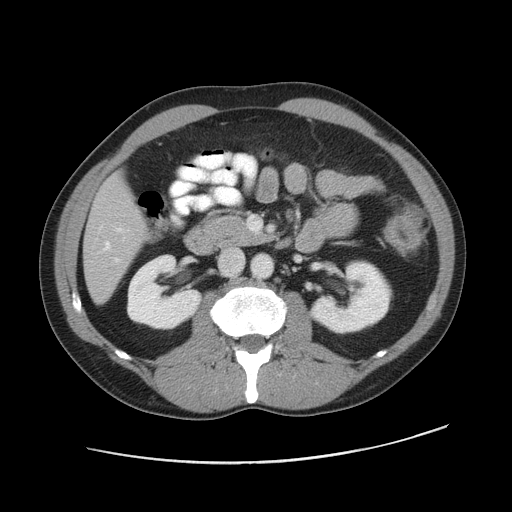 Computed tomography | Image size 512x512

Colon tumor at (left=385, top=217, right=422, bottom=251).